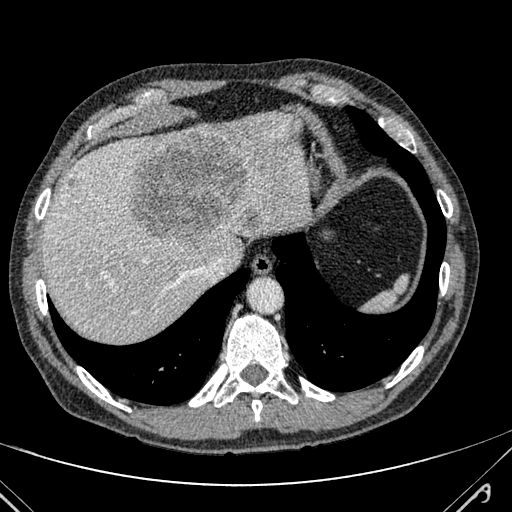

512x512. Computed tomography.
The liver is at bbox(43, 113, 311, 341). 3 focal liver lesion regions are located at bbox(242, 211, 262, 229); bbox(132, 133, 247, 246); bbox(69, 177, 77, 186).